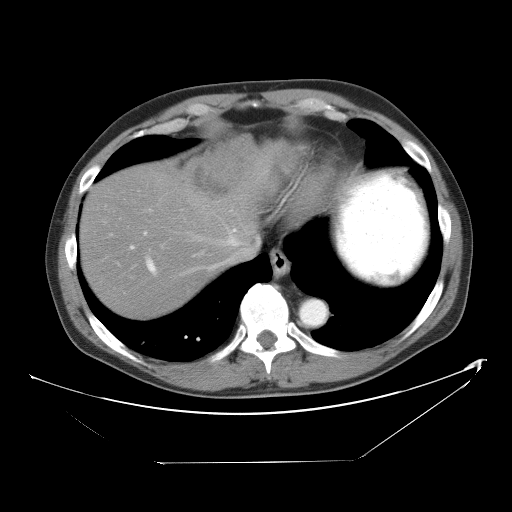 512x512 px; Abdomen; CT
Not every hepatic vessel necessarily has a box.
Liver tumor: bounding box 191:143:247:196.
Hepatic vessel: bounding box 222:229:235:245, 232:233:235:240, 130:246:133:248, 146:258:150:262.